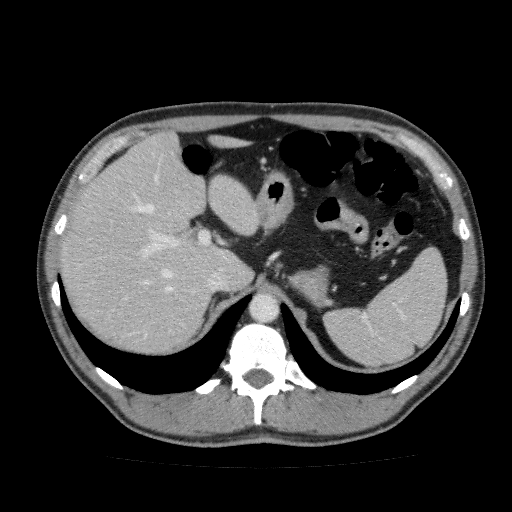
CT scan slice
2 liver regions are bounded by (x1=60, y1=130, x2=259, y2=355), (x1=208, y1=134, x2=250, y2=148).